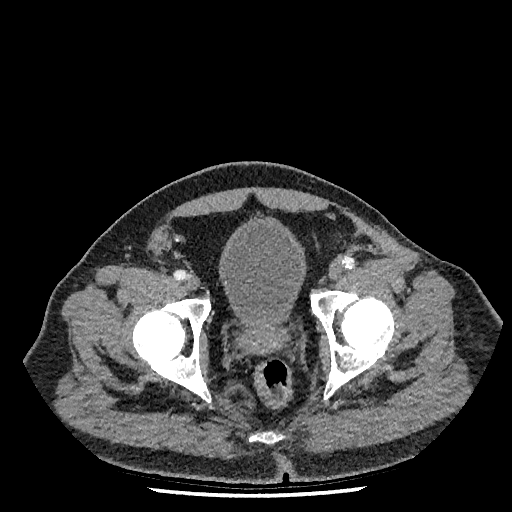 Lower abdomen, CT image
The urinary bladder appears at [x1=218, y1=220, x2=307, y2=324].